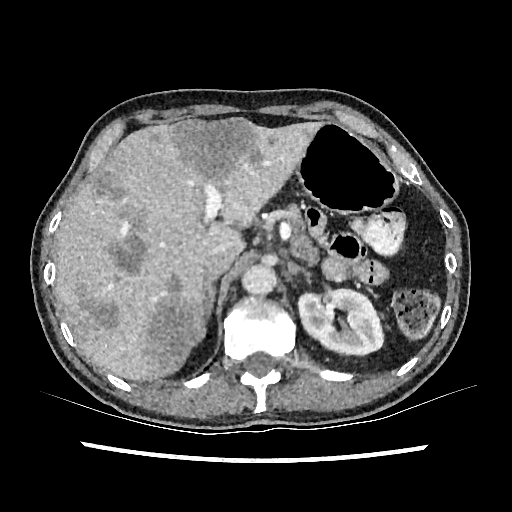

Abdomen. 512x512. CT image.

Liver — box(57, 123, 322, 378).
Hepatic lesion — box(109, 205, 147, 275); box(144, 274, 201, 372); box(66, 285, 118, 343); box(149, 134, 158, 140); box(170, 118, 263, 181); box(93, 171, 126, 200); box(267, 135, 278, 145).
Kidney — box(298, 289, 382, 358).